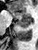
MRI.

The anterior hippocampus is located at (x1=8, y1=9, x2=30, y2=19). The posterior hippocampus is at (x1=16, y1=20, x2=30, y2=28).